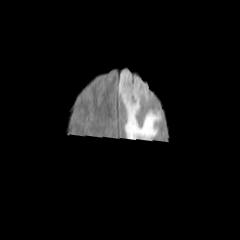
FLAIR MR.
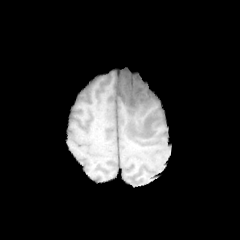
Same slice, T1-weighted MR image.
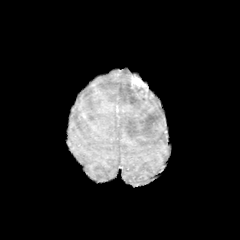
Post-contrast T1-weighted MRI of the same slice.
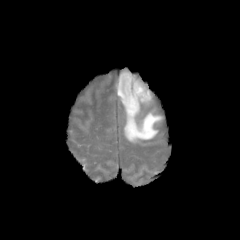
T2-weighted MRI.
Brain, 240x240
The enhancing tumor is bounded by 126 74 148 93. The edema lies within 117 71 164 143.